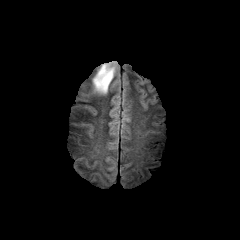
FLAIR MR.
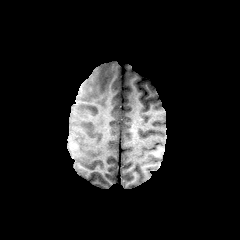
Same slice, T1-weighted magnetic resonance.
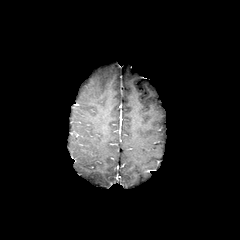
Post-contrast T1-weighted MR of the same slice.
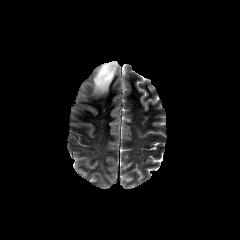
Same slice, T2-weighted MR image.
240x240
Annotated regions:
• edema: left=93, top=62, right=115, bottom=92